240x240 px, Brain, Slice 77/155
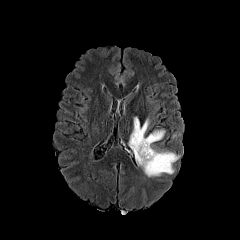
FLAIR MR.
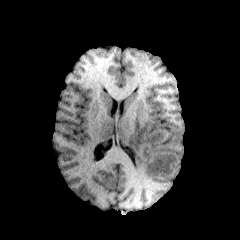
T1-weighted MR image.
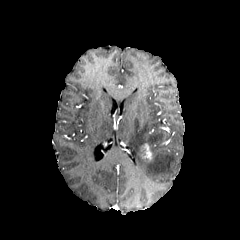
Post-contrast T1-weighted MR image.
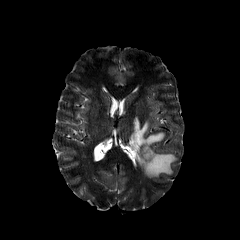
T2-weighted MR.
Annotated regions:
* enhancing tumor: [x1=140, y1=142, x2=153, y2=160]
* edema: [x1=127, y1=117, x2=176, y2=176]